CT scan slice.

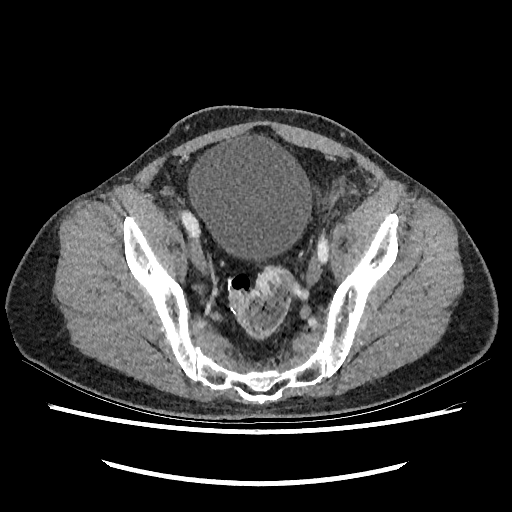

Annotated regions:
- urinary bladder: x1=188 y1=131 x2=312 y2=262